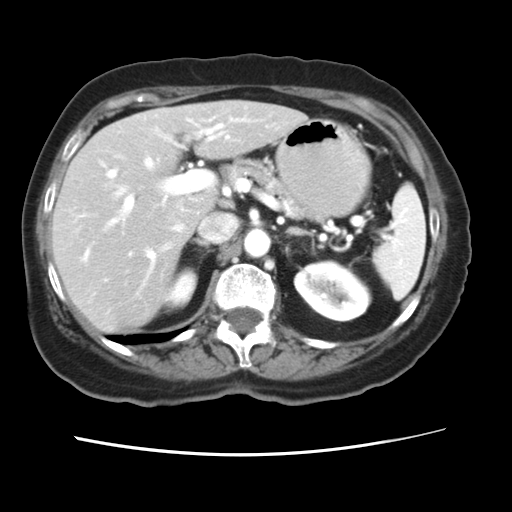 CT, Image size 512x512, Liver
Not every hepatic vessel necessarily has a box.
[15/18] hepatic vessel: [267, 124, 274, 127], [229, 117, 258, 122], [187, 119, 228, 140], [162, 244, 171, 250], [142, 250, 155, 286], [100, 162, 105, 166], [164, 136, 172, 142], [173, 224, 184, 231], [144, 158, 158, 168], [162, 196, 166, 205], [106, 185, 133, 227], [201, 117, 214, 122], [107, 169, 116, 179], [81, 250, 88, 261], [155, 128, 160, 134]